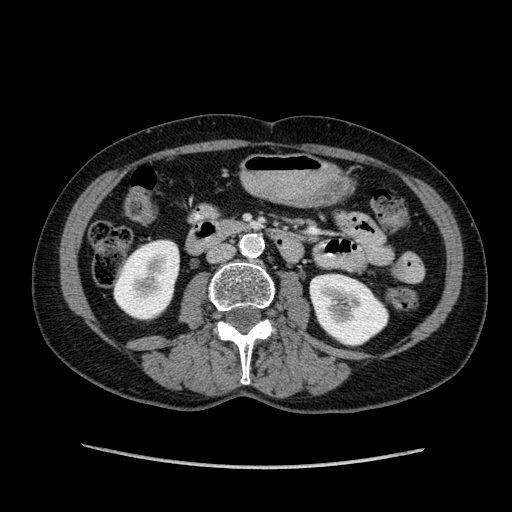 CT image
Kidney — box(114, 241, 178, 318); box(310, 275, 386, 344).